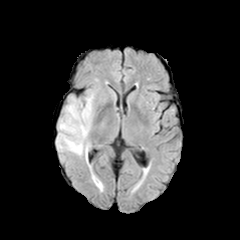
FLAIR magnetic resonance.
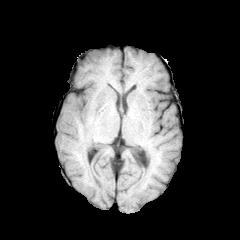
T1-weighted MRI.
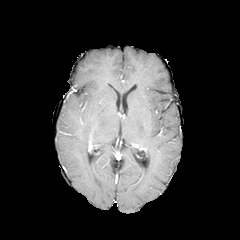
Post-contrast T1-weighted MR of the same slice.
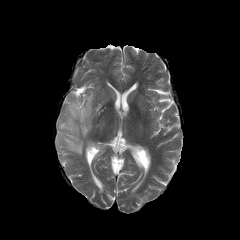
T2-weighted MRI of the same slice.
Head
The edema appears at box(56, 90, 96, 161).